CT image. Slice 34/104.
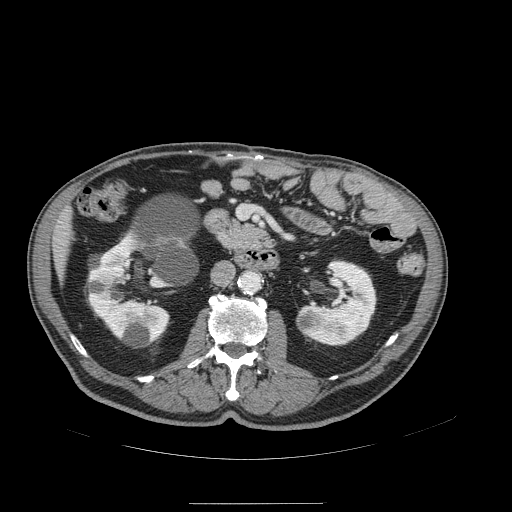
<segmentation>
  <pancreas>bbox(218, 216, 279, 253)</pancreas>
</segmentation>